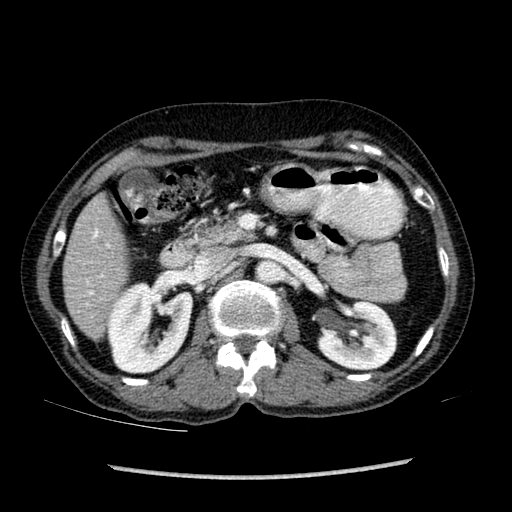

CT image; Liver
2 kidney regions are bounded by (318, 302, 395, 368), (108, 280, 191, 372). The liver is bounded by (63, 209, 125, 331).